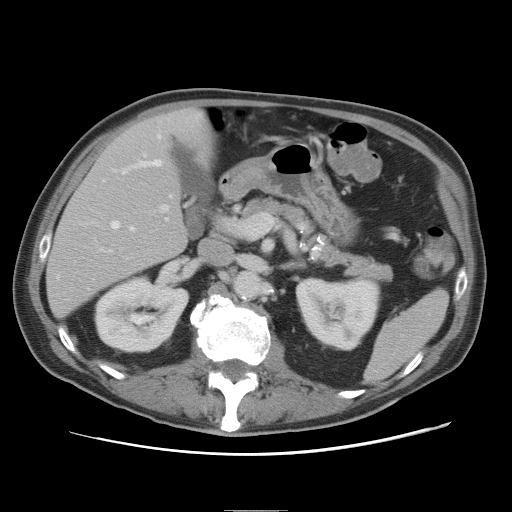
CT; Abdomen

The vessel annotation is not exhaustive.
Hepatic vessel at 186, 110, 189, 110; 162, 205, 168, 211; 109, 250, 111, 253; 114, 170, 117, 171; 122, 169, 127, 173; 158, 134, 161, 138; 170, 195, 171, 197; 135, 160, 161, 167; 111, 221, 119, 228; 131, 227, 134, 230; 57, 276, 59, 278.